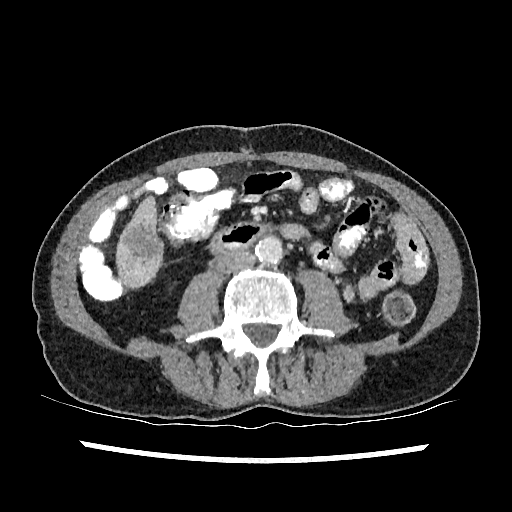

512x512 | CT
The liver lesion lies within bbox(125, 225, 161, 258). The liver is located at bbox(117, 196, 162, 286).